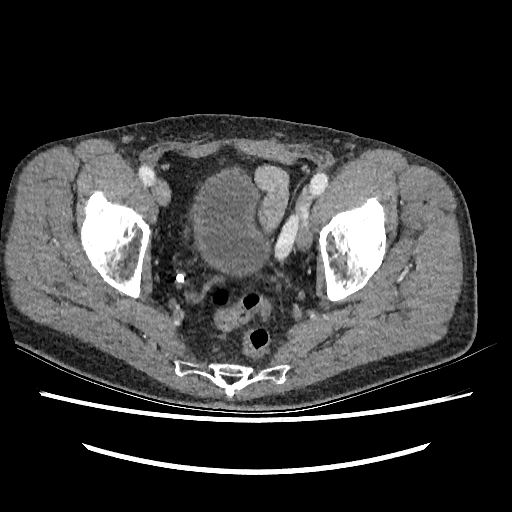
CT, 512x512 px

The urinary bladder is located at [195,173,268,274].